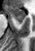
MR
anterior hippocampus: 7, 6, 25, 19 | posterior hippocampus: 17, 20, 23, 23